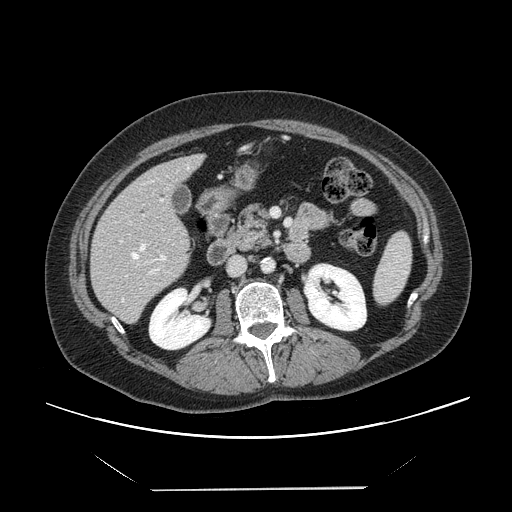 Computed tomography
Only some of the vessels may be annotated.
Hepatic vessel: [160,199,163,201], [145,253,166,274], [125,275,127,276], [130,242,147,265], [143,215,144,216], [120,240,122,241].